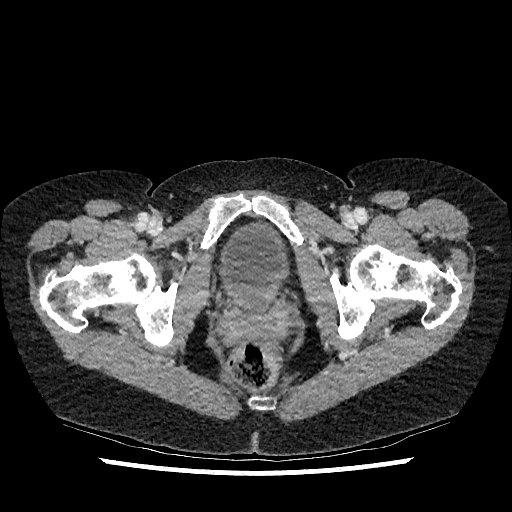 CT slice. Lower abdomen.
Urinary bladder: bounding box (left=213, top=216, right=291, bottom=293).